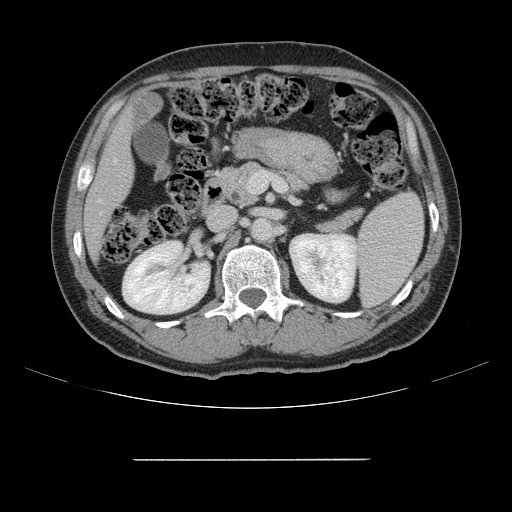 Abdomen, CT slice
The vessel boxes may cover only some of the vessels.
Segmented structures:
- hepatic vessel: box(114, 159, 116, 163); box(98, 199, 100, 201)